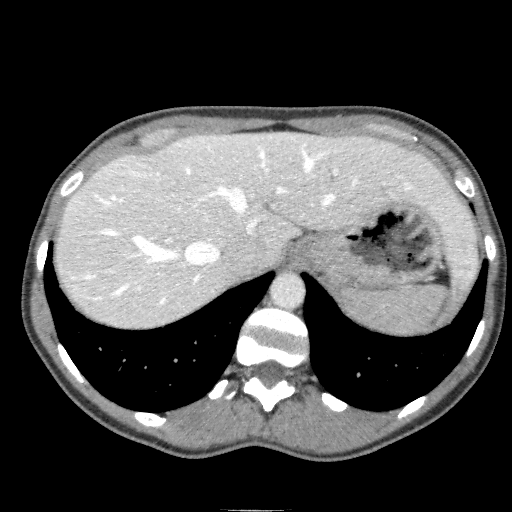 Image size 512x512; CT; Liver
{
  "liver": [
    "box=[55, 131, 477, 328]"
  ]
}